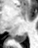
Hippocampus; MR; 38x48

- posterior hippocampus: l=14, t=32, r=26, b=42